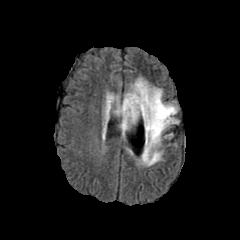
FLAIR magnetic resonance.
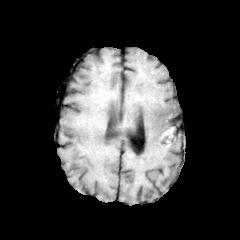
T1-weighted magnetic resonance of the same slice.
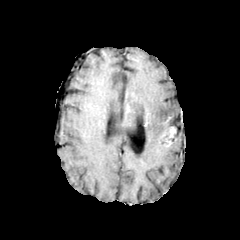
Post-contrast T1-weighted magnetic resonance.
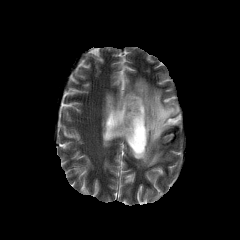
T2-weighted MRI.
Brain
The edema appears at l=105, t=79, r=178, b=166. 3 non-enhancing tumor core regions are bounded by l=159, t=109, r=173, b=117; l=140, t=104, r=172, b=132; l=124, t=102, r=130, b=117.